FLAIR magnetic resonance.
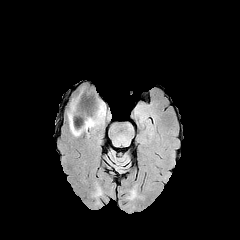
T1-weighted MR.
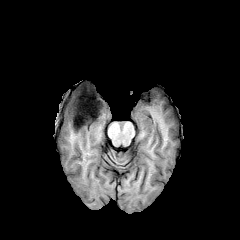
Post-contrast T1-weighted MRI.
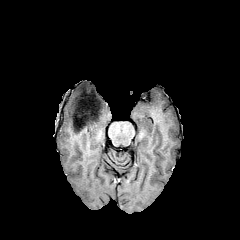
T2-weighted magnetic resonance.
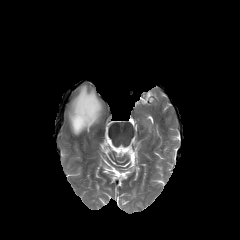
Image size 240x240
Edema: bounding box bbox(67, 97, 105, 136).
Non-enhancing tumor core: bounding box bbox(76, 98, 101, 128).